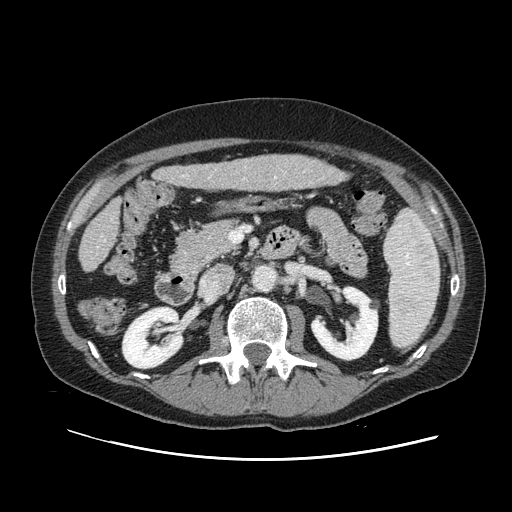
CT image

pancreas: box(171, 221, 235, 282)